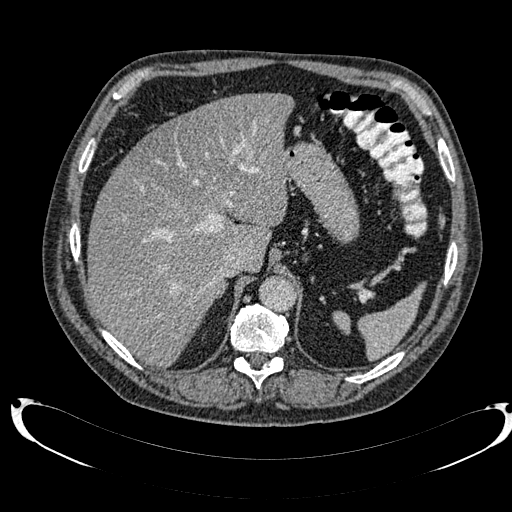

CT image; Abdomen
The hepatic lesion is at <box>133,98,244,205</box>. 2 liver regions appear at <box>87,93,293,366</box>, <box>144,122,170,139</box>.